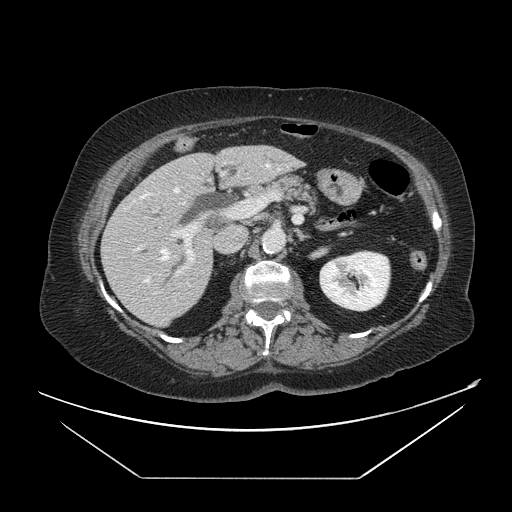
CT.
Pancreas: (268, 176, 316, 209).